FLAIR MRI.
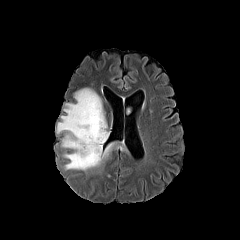
T1-weighted MR image.
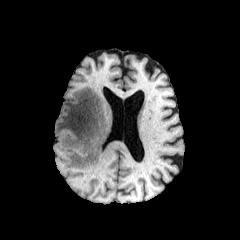
Post-contrast T1-weighted MR image.
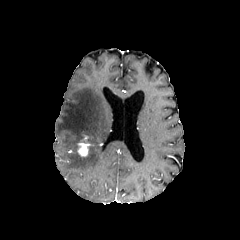
T2-weighted magnetic resonance.
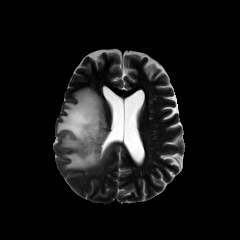
The edema is bounded by x1=56 y1=88 x2=109 y2=170. The enhancing tumor is bounded by x1=77 y1=142 x2=89 y2=157.